FLAIR MR image.
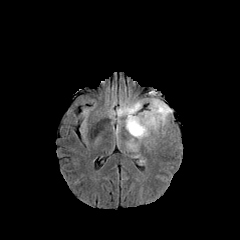
T1-weighted MRI.
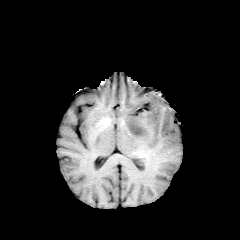
Post-contrast T1-weighted MR image.
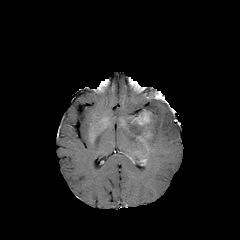
T2-weighted MR.
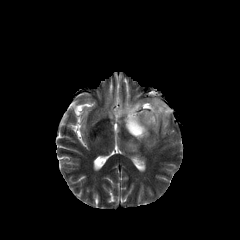
Image size 240x240 | Head
enhancing tumor: region(134, 113, 148, 124) | non-enhancing tumor core: region(130, 110, 151, 136) | edema: region(113, 90, 172, 152)